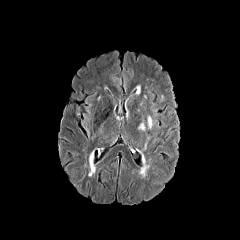
FLAIR MR image.
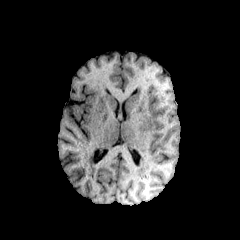
T1-weighted magnetic resonance.
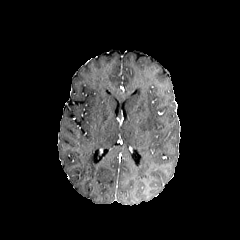
Post-contrast T1-weighted MR.
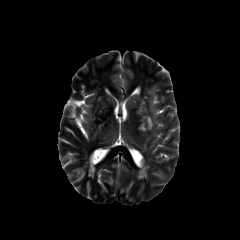
T2-weighted MR.
240x240 px; Head
Annotated regions:
- edema: l=147, t=117, r=153, b=129